Image size 512x512. CT image. 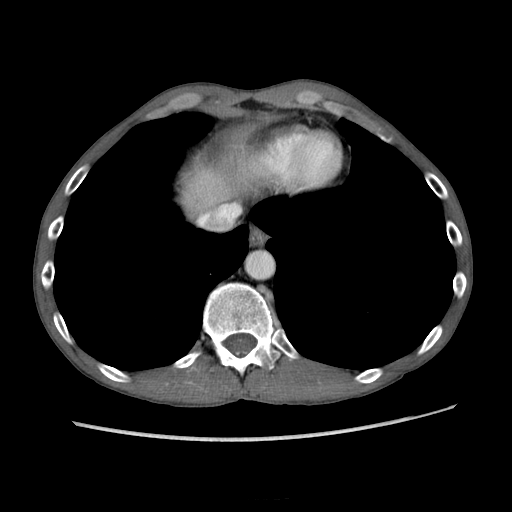

The liver is located at 178 126 256 221.